FLAIR MR image.
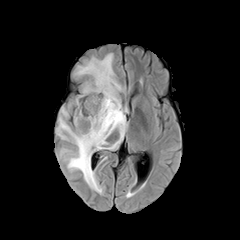
T1-weighted magnetic resonance.
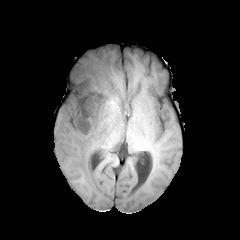
Post-contrast T1-weighted MR.
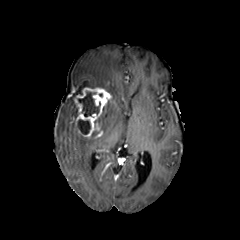
T2-weighted MR.
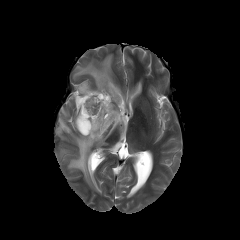
Head
Edema = bbox(57, 54, 127, 192).
Non-enhancing tumor core = bbox(78, 92, 98, 116); bbox(74, 119, 89, 137); bbox(96, 107, 106, 130); bbox(96, 81, 112, 101).
Enhancing tumor = bbox(75, 87, 111, 137).